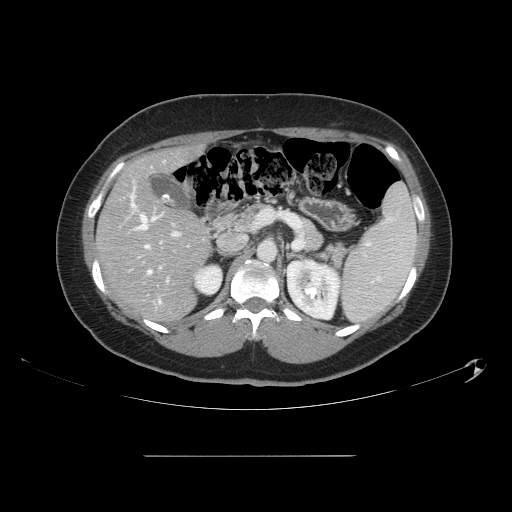 Computed tomography; 512x512
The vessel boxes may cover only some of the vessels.
hepatic vessel: region(172, 232, 180, 235); region(167, 279, 168, 281); region(148, 270, 151, 273); region(158, 298, 160, 303); region(136, 214, 146, 229); region(152, 216, 157, 219); region(145, 245, 148, 247); region(131, 194, 136, 210)